CT slice. 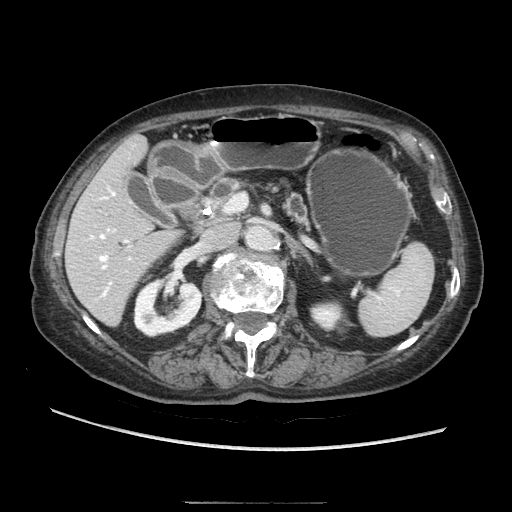

Pancreas: x1=285, y1=193, x2=307, y2=227; x1=209, y1=177, x2=244, y2=206.